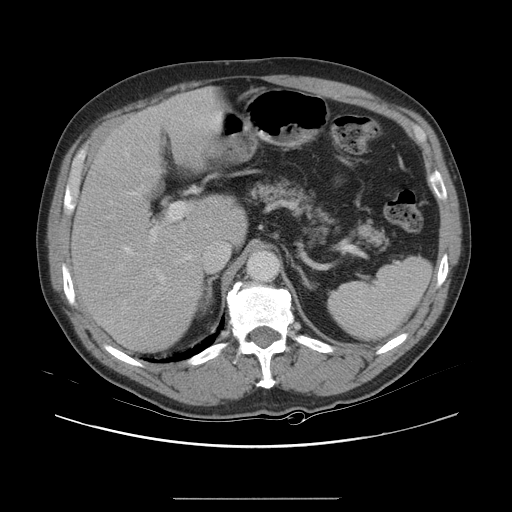
Liver; Image size 512x512; Computed tomography
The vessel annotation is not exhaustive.
Hepatic vessel: [x1=142, y1=168, x2=147, y2=172], [x1=125, y1=153, x2=128, y2=155], [x1=153, y1=268, x2=155, y2=270], [x1=157, y1=274, x2=164, y2=282], [x1=123, y1=247, x2=132, y2=254], [x1=180, y1=254, x2=191, y2=262], [x1=187, y1=111, x2=190, y2=113], [x1=150, y1=228, x2=156, y2=241], [x1=129, y1=186, x2=143, y2=196], [x1=124, y1=301, x2=125, y2=302], [x1=150, y1=169, x2=155, y2=173].